Image width 240 mm | Head
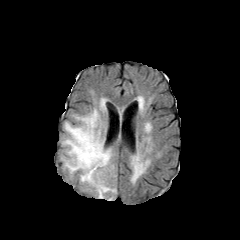
FLAIR MR image.
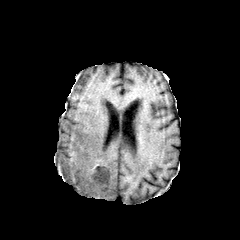
T1-weighted MR of the same slice.
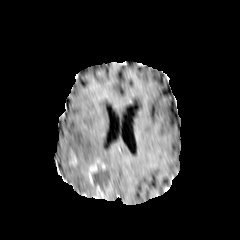
Post-contrast T1-weighted MR of the same slice.
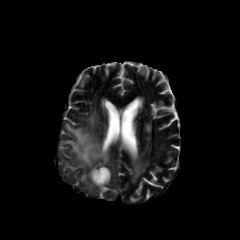
Same slice, T2-weighted magnetic resonance.
4 edema regions are bounded by (x1=95, y1=188, x2=116, y2=198), (x1=134, y1=162, x2=143, y2=176), (x1=61, y1=108, x2=115, y2=193), (x1=100, y1=98, x2=107, y2=113). The non-enhancing tumor core is located at (x1=91, y1=162, x2=109, y2=193). The enhancing tumor is bounded by (x1=89, y1=164, x2=97, y2=185).